Computed tomography; Liver; Slice 534/671

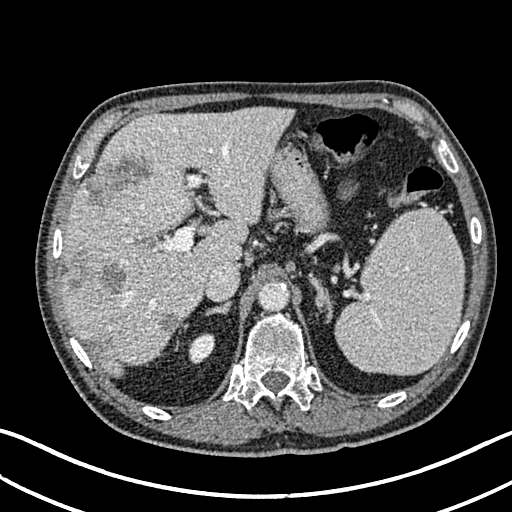

5 hepatic lesion regions are located at x1=86, y1=154, x2=151, y2=212; x1=100, y1=261, x2=127, y2=292; x1=88, y1=339, x2=101, y2=351; x1=66, y1=250, x2=89, y2=286; x1=159, y1=314, x2=177, y2=332. The liver is bounded by x1=64, y1=107, x2=294, y2=376. The kidney is bounded by x1=190, y1=335, x2=213, y2=362.